Computed tomography. Image size 512x512. 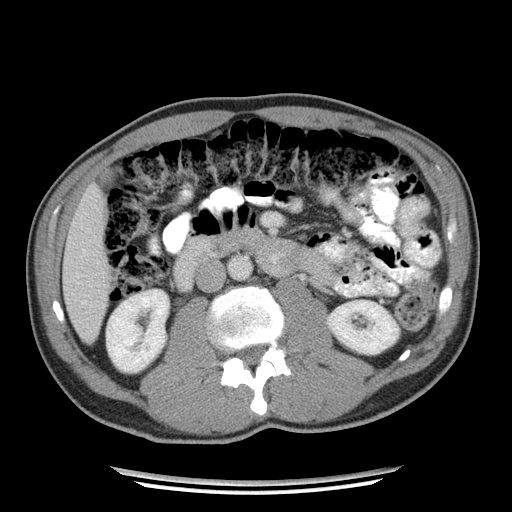
The pancreas is at bbox(209, 228, 259, 256).